MRI. Medial temporal lobe.

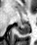

Posterior hippocampus: x1=17, y1=24, x2=30, y2=35.